FLAIR MRI.
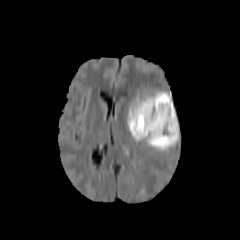
T1-weighted MR.
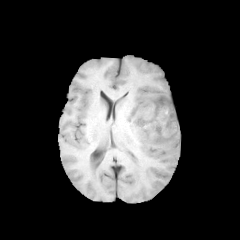
Post-contrast T1-weighted MR image.
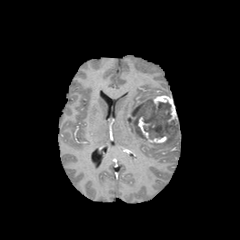
T2-weighted MRI.
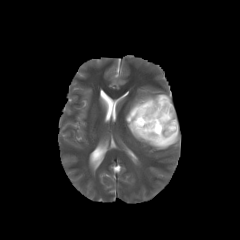
enhancing_tumor:
  - (x1=137, y1=116, x2=167, y2=143)
  - (x1=152, y1=95, x2=177, y2=124)
non-enhancing_tumor_core:
  - (x1=131, y1=99, x2=177, y2=140)
edema:
  - (x1=125, y1=86, x2=180, y2=150)